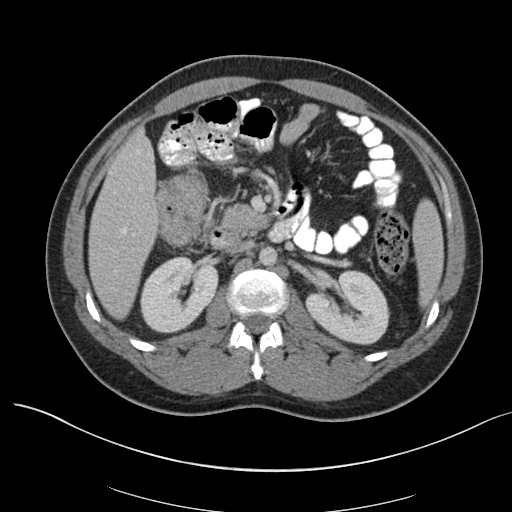
CT image. 512x512.

{"colon_tumor": ["156:174:208:246"]}